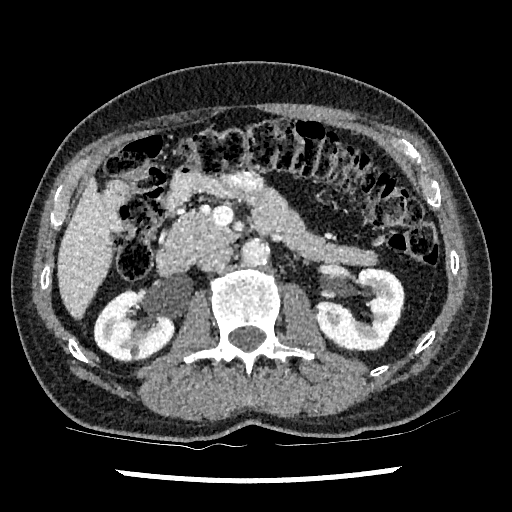
CT image.
kidney:
  - [317,269,403,349]
  - [95,292,173,359]
liver:
  - [59,176,111,318]